CT image
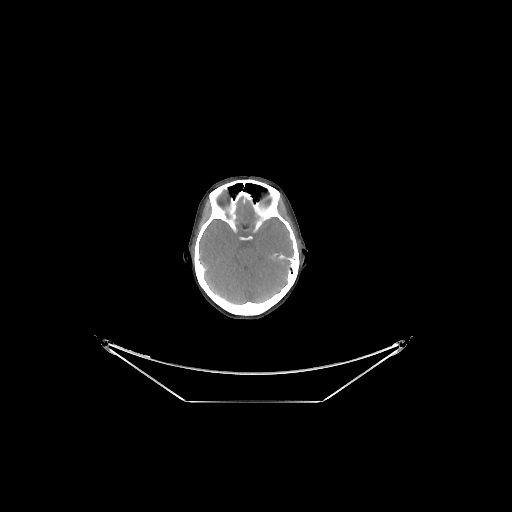

<segmentation>
  <brain>[199,195,294,304]</brain>
</segmentation>